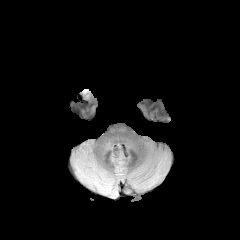
FLAIR magnetic resonance.
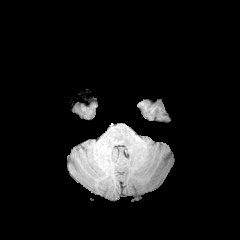
T1-weighted MR.
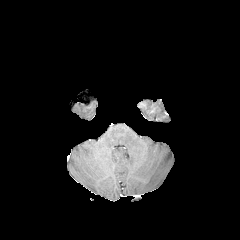
Post-contrast T1-weighted MR of the same slice.
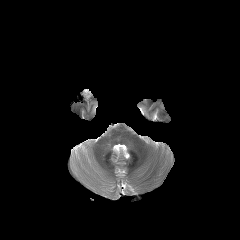
T2-weighted MR.
Brain
Edema: [92, 158, 99, 173], [100, 180, 112, 191].